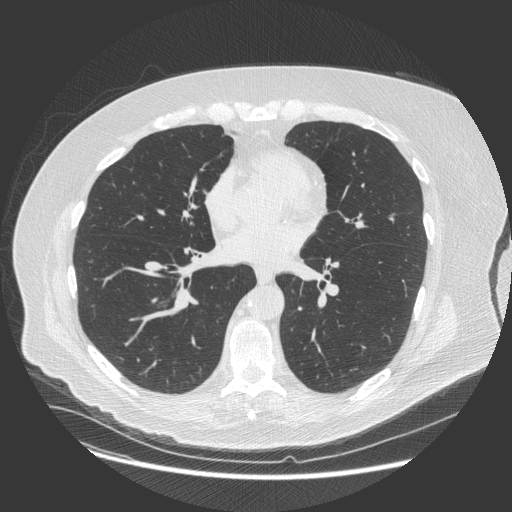 512x512 | CT scan slice | Chest
Annotated regions:
* lung tumor: <box>110,268,119,276</box>